FLAIR MRI.
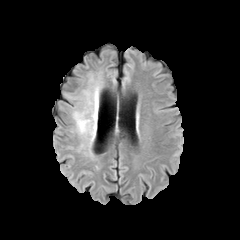
T1-weighted MR image.
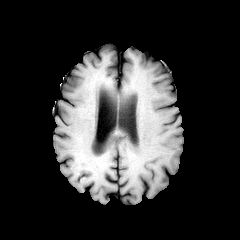
Post-contrast T1-weighted magnetic resonance.
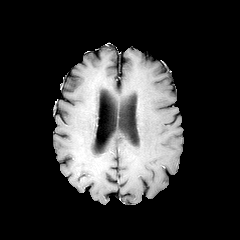
T2-weighted MR image.
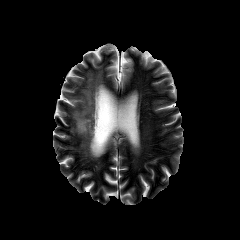
Brain.
Edema — (72, 78, 103, 156).